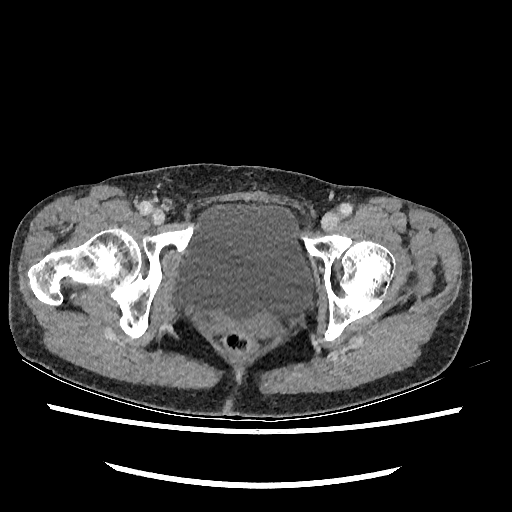 CT slice.

urinary_bladder:
  - [x1=171, y1=201, x2=314, y2=330]